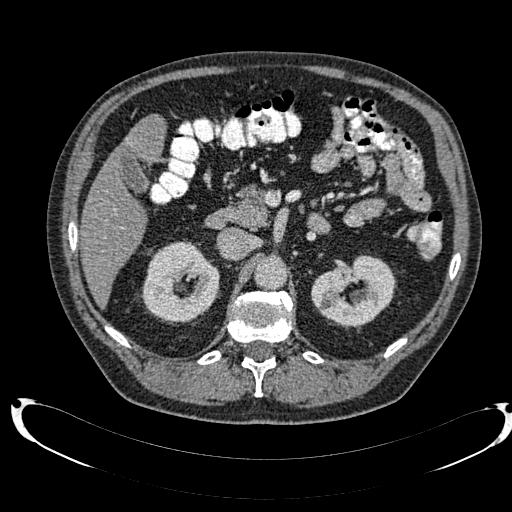
Image size 512x512 | CT scan slice
The liver lies within (81,116,164,308). 2 kidney regions appear at (311,255,395,326), (142,242,219,322).